MR image.

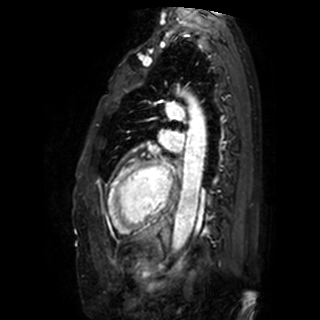 left atrium: left=161, top=131, right=182, bottom=149